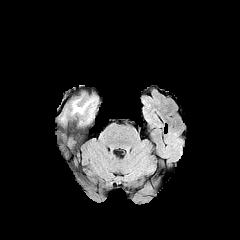
FLAIR MR image.
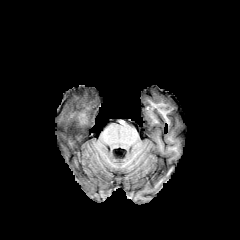
Same slice, T1-weighted magnetic resonance.
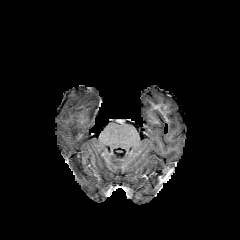
Same slice, post-contrast T1-weighted MR.
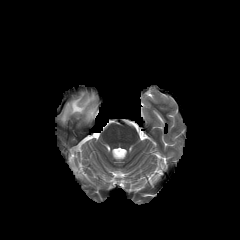
T2-weighted magnetic resonance.
<segmentation>
  <edema>61:108:68:121, 70:96:97:115, 86:104:96:123</edema>
</segmentation>